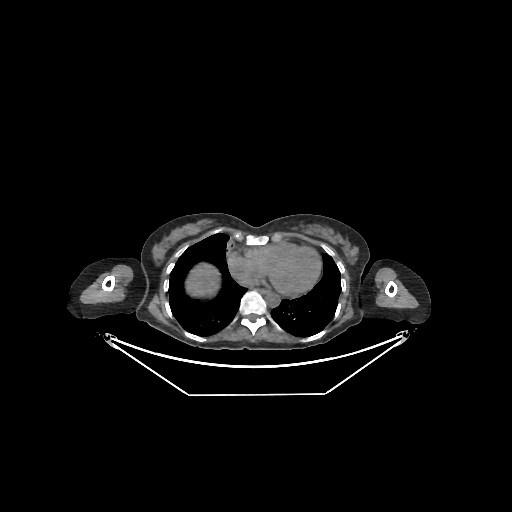

512x512 px. CT.

The liver appears at x1=187 y1=264 x2=219 y2=295.